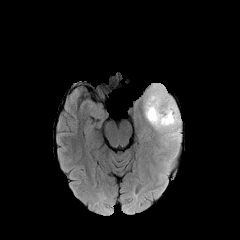
FLAIR magnetic resonance.
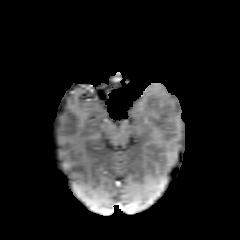
T1-weighted magnetic resonance.
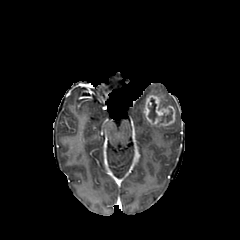
Post-contrast T1-weighted MR image.
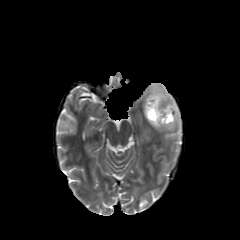
T2-weighted MR image.
Edema: bounding box (left=143, top=83, right=181, bottom=156), (left=161, top=159, right=172, bottom=168).
Enhancing tumor: bounding box (left=143, top=95, right=175, bottom=126).
Non-enhancing tumor core: bounding box (left=161, top=112, right=172, bottom=121), (left=159, top=98, right=168, bottom=108), (left=149, top=99, right=157, bottom=120).